Field of view 240 mm wide, 1.00 mm slice spacing
FLAIR MR image.
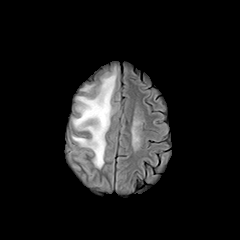
T1-weighted MR.
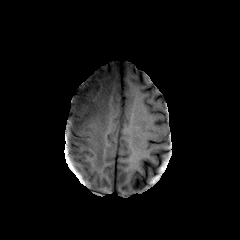
Post-contrast T1-weighted MR.
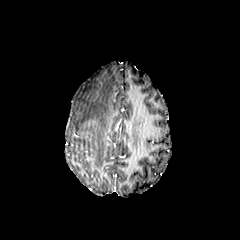
T2-weighted MRI.
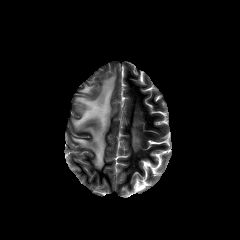
Edema: bounding box bbox(74, 72, 115, 168).